Head. 240x240 px.
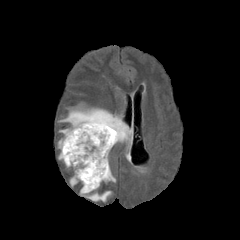
FLAIR MRI.
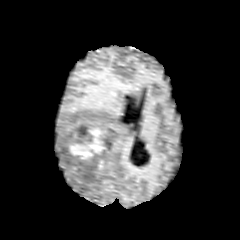
T1-weighted MR.
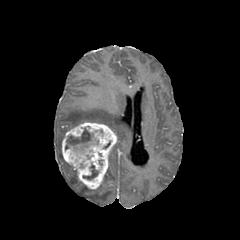
Same slice, post-contrast T1-weighted MR image.
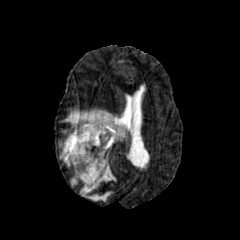
Same slice, T2-weighted MRI.
{
  "non-enhancing_tumor_core": [
    "region(88, 166, 97, 178)",
    "region(68, 130, 90, 144)"
  ],
  "enhancing_tumor": [
    "region(61, 121, 117, 193)"
  ],
  "edema": [
    "region(59, 108, 132, 142)",
    "region(80, 187, 111, 201)",
    "region(104, 167, 115, 182)"
  ]
}